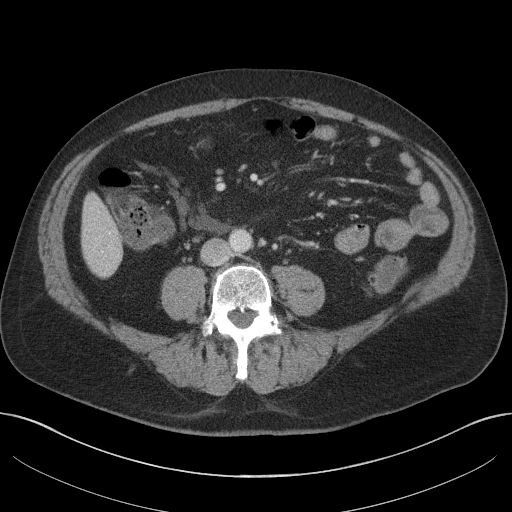

Liver, CT image
- liver: 82, 196, 122, 275